Abdomen. CT slice. Image size 512x512. 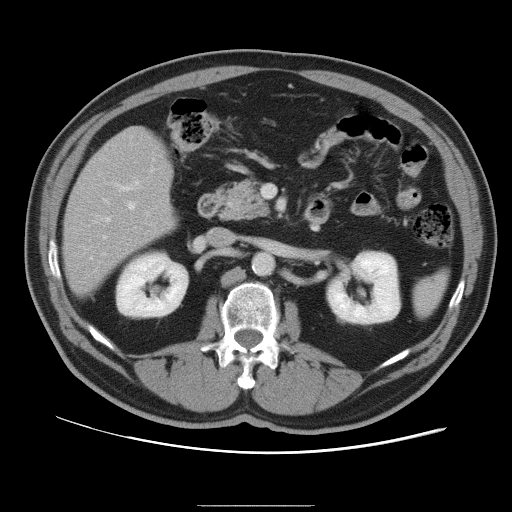

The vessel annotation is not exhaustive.
Findings:
• hepatic vessel: (left=146, top=211, right=149, bottom=214), (left=103, top=253, right=105, bottom=254), (left=103, top=236, right=106, bottom=238), (left=150, top=167, right=154, bottom=171), (left=103, top=198, right=109, bottom=204), (left=90, top=256, right=91, bottom=258), (left=96, top=215, right=109, bottom=221), (left=128, top=201, right=134, bottom=208), (left=115, top=180, right=138, bottom=190)